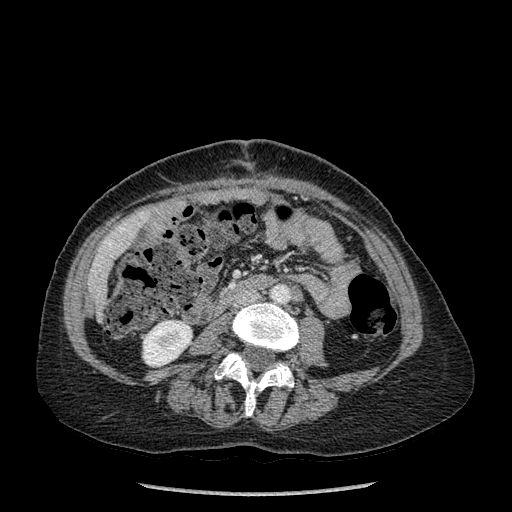

CT scan slice, 512x512 px

The kidney is located at 143,320,191,366. 2 liver regions appear at 133,209,150,217; 87,218,140,318. 2 bone regions appear at 214,353,293,416; 232,303,299,351.